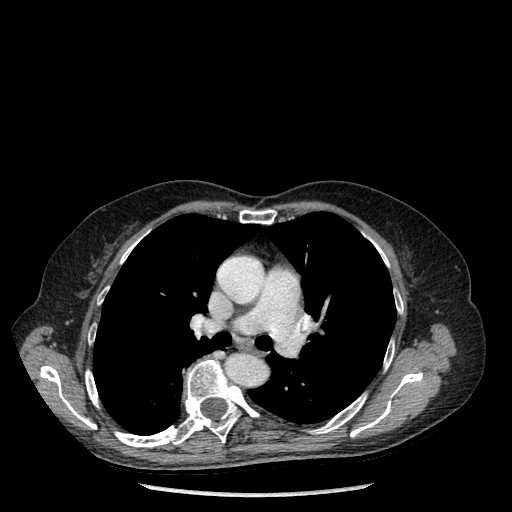

CT slice; Chest
Bone: bounding box region(239, 209, 276, 224); region(88, 323, 96, 344); region(114, 359, 259, 447); region(97, 286, 108, 304); region(394, 289, 403, 313); region(350, 371, 422, 437); region(370, 238, 389, 266); region(85, 370, 98, 407); region(120, 239, 139, 263); region(39, 365, 96, 429); region(384, 340, 394, 370); region(309, 394, 366, 434).
Lung: bounding box region(249, 212, 396, 423); region(93, 214, 259, 435).